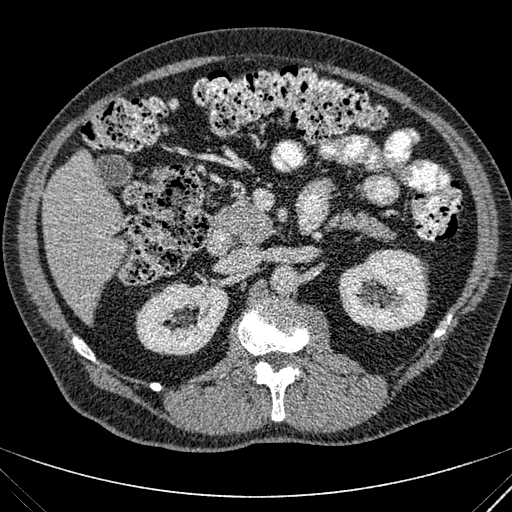
CT image. {
  "kidney": [
    "box(339, 250, 427, 331)",
    "box(137, 279, 227, 354)"
  ],
  "liver": [
    "box(43, 152, 127, 322)"
  ]
}